Liver | Field of view 389x389 mm | CT scan slice | Slice 31 of 40 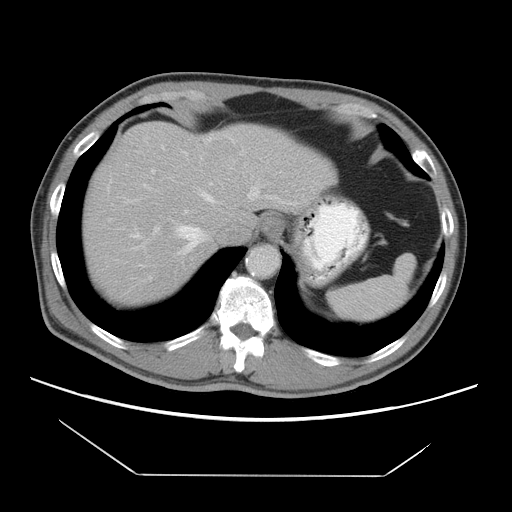
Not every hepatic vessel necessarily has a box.
* hepatic vessel (top 15 of 18): (123, 198, 139, 202), (177, 225, 208, 253), (131, 240, 147, 250), (130, 233, 140, 238), (109, 219, 111, 221), (265, 195, 296, 204), (153, 226, 158, 236), (204, 137, 214, 140), (152, 169, 154, 173), (199, 190, 214, 202), (248, 186, 259, 199), (183, 152, 186, 154), (227, 136, 232, 139), (240, 151, 244, 154), (185, 210, 187, 213)
* liver tumor: (189, 137, 240, 177)